Abdomen, CT image, Image size 512x512, Slice 486 of 836

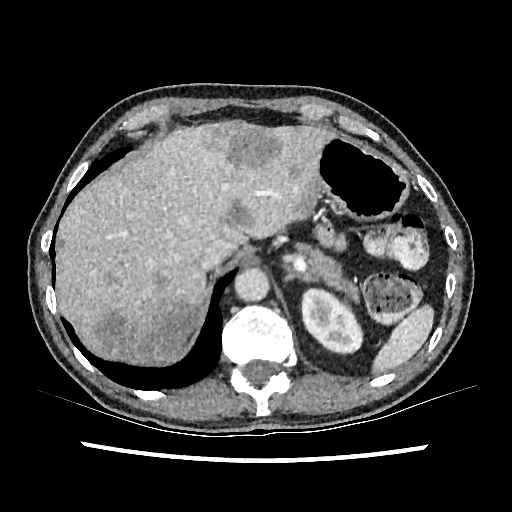

Liver at <box>59,125,336,363</box>.
Hepatic lesion at <box>222,200,255,228</box>, <box>104,271,118,284</box>, <box>144,183,155,189</box>, <box>92,276,200,363</box>, <box>289,164,302,178</box>, <box>294,178,314,213</box>, <box>203,123,280,168</box>.
Kidney at <box>302,289,361,351</box>.